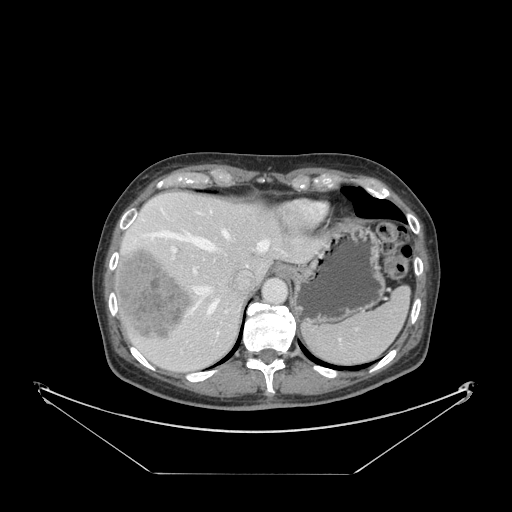 512x512 px, CT slice
The spleen is bounded by [302, 286, 410, 366].